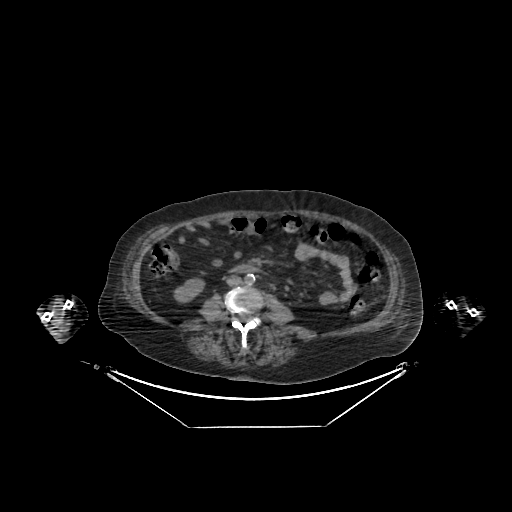 CT image.
Kidney at region(174, 278, 204, 302).